Image size 512x512. Computed tomography.

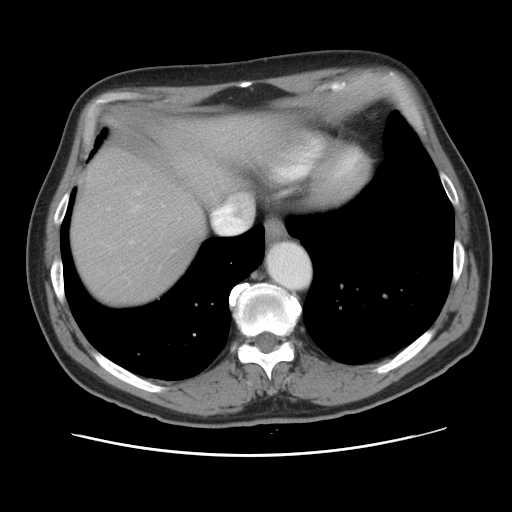

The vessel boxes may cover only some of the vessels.
<segmentation>
  <hepatic_vessel>x1=135, y1=206, x2=138, y2=208; x1=134, y1=191, x2=138, y2=193; x1=129, y1=240, x2=132, y2=242</hepatic_vessel>
</segmentation>